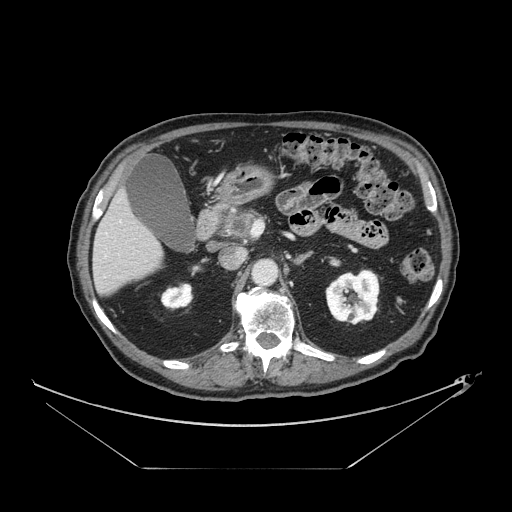

CT
Pancreas at 221, 213, 257, 238.
Pancreatic tumor at 233, 220, 245, 232.